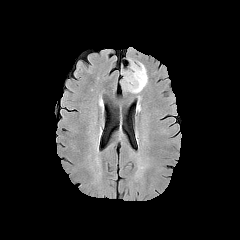
FLAIR MR image.
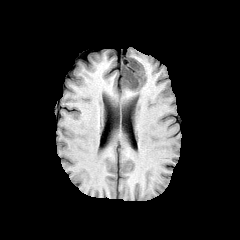
T1-weighted MR image of the same slice.
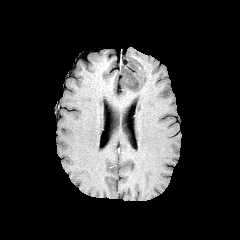
Post-contrast T1-weighted MRI.
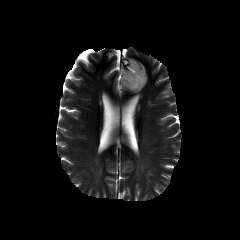
T2-weighted MR.
240x240 px
Non-enhancing tumor core: x1=122, y1=60, x2=145, y2=88.
Edema: x1=120, y1=60, x2=147, y2=93.